FLAIR magnetic resonance.
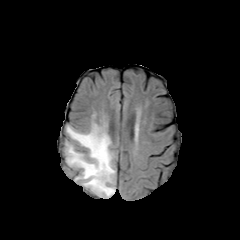
T1-weighted magnetic resonance.
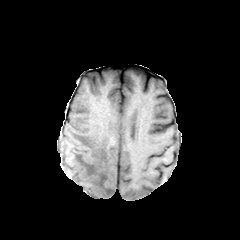
Post-contrast T1-weighted MR.
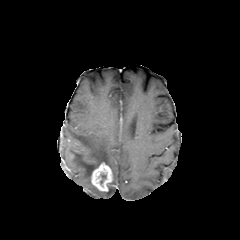
T2-weighted MR image.
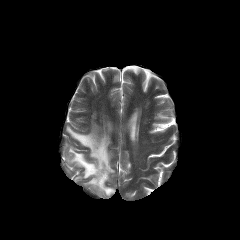
240x240
- edema: (left=63, top=123, right=115, bottom=197)
- enhancing tumor: (left=91, top=162, right=112, bottom=191)
- non-enhancing tumor core: (left=89, top=164, right=99, bottom=175)